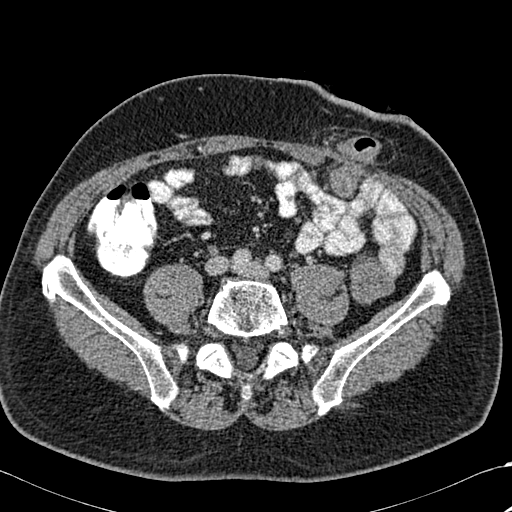 CT slice
Bone: bounding box l=301, t=345, r=316, b=362; l=42, t=256, r=178, b=408; l=311, t=271, r=449, b=414; l=243, t=384, r=250, b=391; l=263, t=342, r=298, b=378; l=196, t=342, r=233, b=377; l=205, t=279, r=288, b=338; l=176, t=344, r=188, b=360.